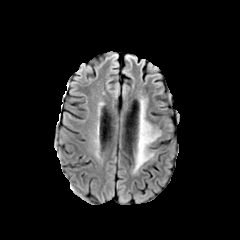
FLAIR MRI.
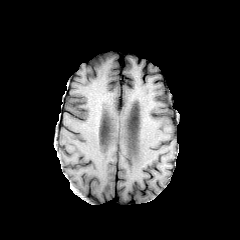
T1-weighted MRI of the same slice.
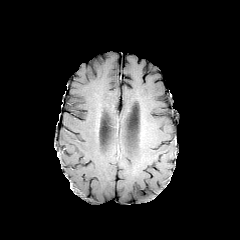
Post-contrast T1-weighted MR image of the same slice.
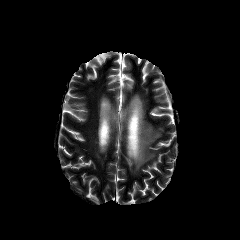
T2-weighted magnetic resonance of the same slice.
Brain.
Edema — 134, 99, 160, 171.